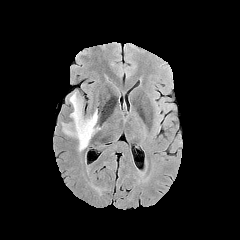
FLAIR MR image.
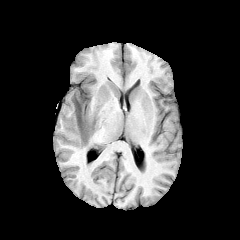
T1-weighted MR image.
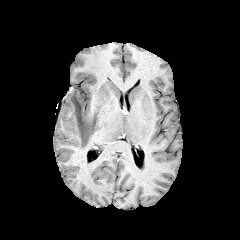
Post-contrast T1-weighted MRI of the same slice.
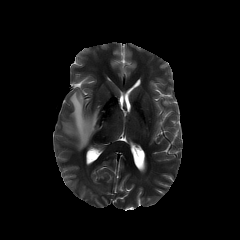
Same slice, T2-weighted magnetic resonance.
edema:
  - left=61, top=90, right=99, bottom=151
non-enhancing_tumor_core:
  - left=74, top=99, right=82, bottom=126